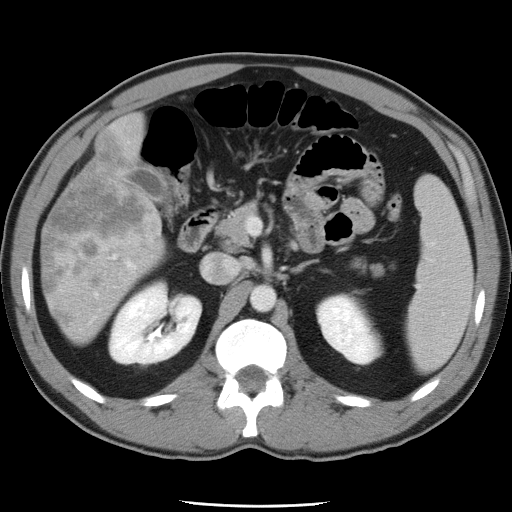
CT scan slice | Abdomen

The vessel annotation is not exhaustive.
{
  "hepatic_vessel": [
    "x1=127 y1=262 x2=131 y2=266"
  ]
}